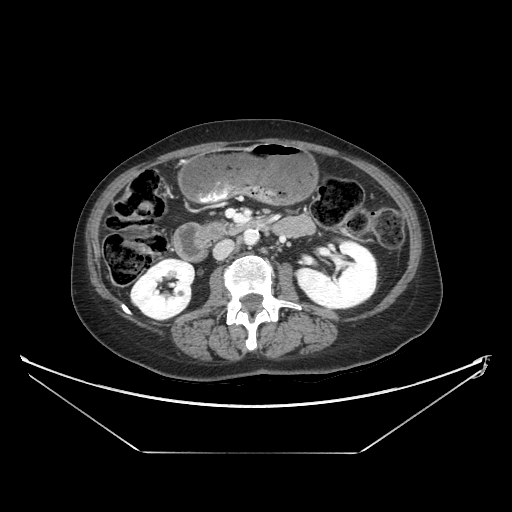

Abdomen, CT scan slice
{
  "pancreatic_tumor": [
    "(left=209, top=226, right=219, bottom=235)"
  ],
  "pancreas": [
    "(left=203, top=221, right=225, bottom=238)"
  ]
}